CT slice 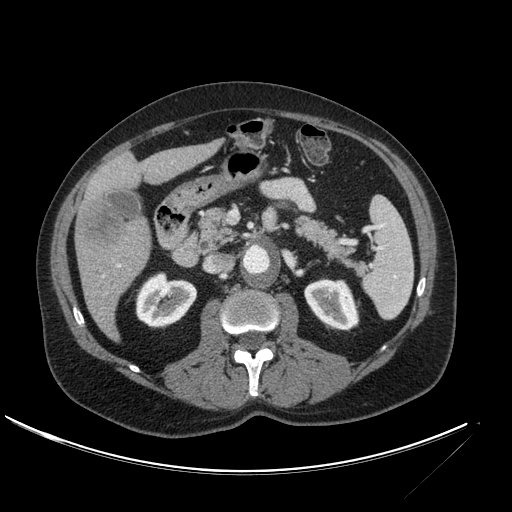 * kidney: [137, 274, 195, 325], [305, 280, 357, 328]
* liver: [81, 137, 225, 206], [75, 217, 151, 340]
* hepatic lesion: [76, 188, 127, 250]